Image size 240x240.
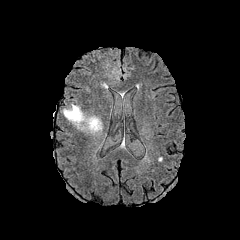
FLAIR MR.
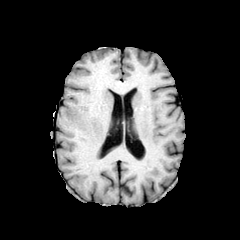
T1-weighted MR of the same slice.
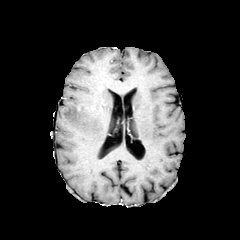
Post-contrast T1-weighted MR image.
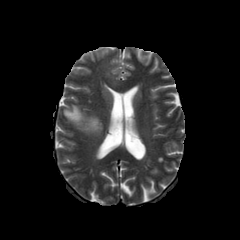
T2-weighted MR.
Edema: bounding box (62, 104, 102, 134).